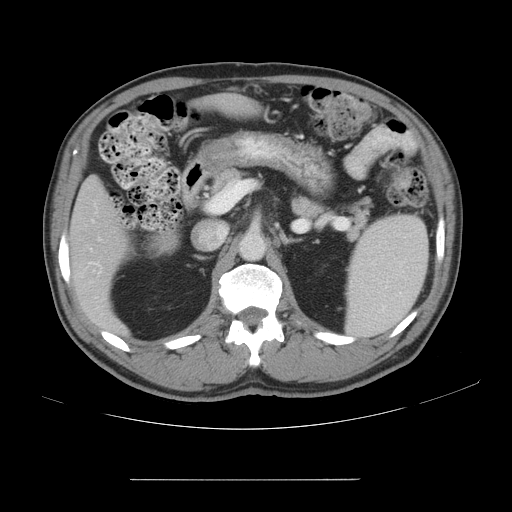

CT slice
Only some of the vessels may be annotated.
Findings:
- hepatic vessel: 95, 205, 97, 213; 89, 262, 101, 267; 92, 220, 94, 222; 93, 268, 94, 270